Field of view 240x240 mm, 240x240 px, Head
FLAIR MR.
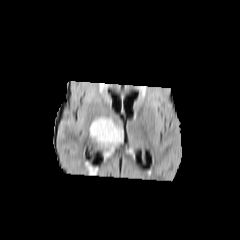
T1-weighted MRI.
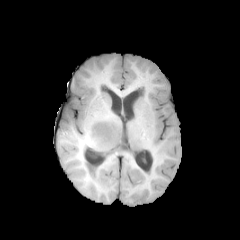
Post-contrast T1-weighted MRI.
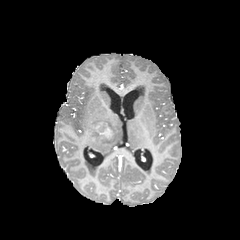
T2-weighted MR image.
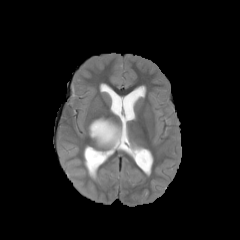
Edema at box(88, 116, 121, 147).
Enhancing tumor at box(93, 122, 114, 140).